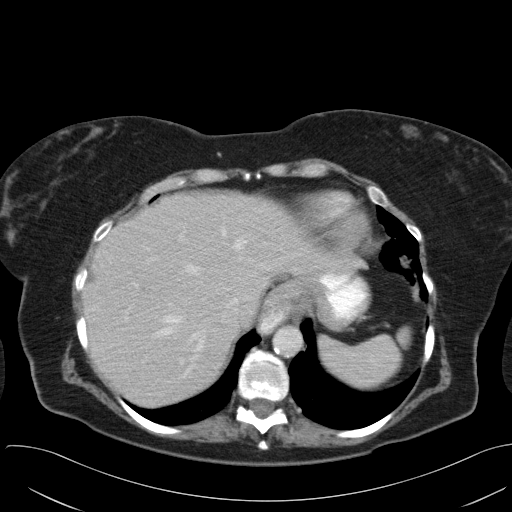

CT.
The spleen appears at (319,330,411,390).